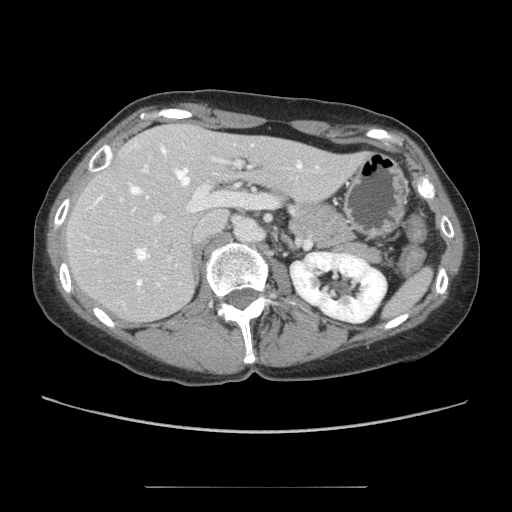

CT slice
Findings:
• pancreas: rect(290, 201, 356, 250)